Computed tomography; 512x512 px
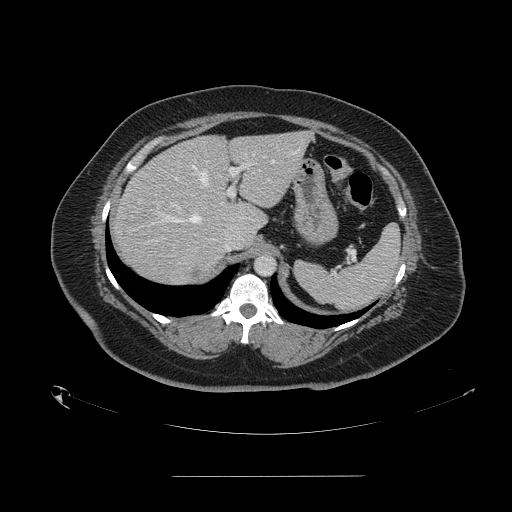 Annotated regions:
• spleen: 295:224:400:310